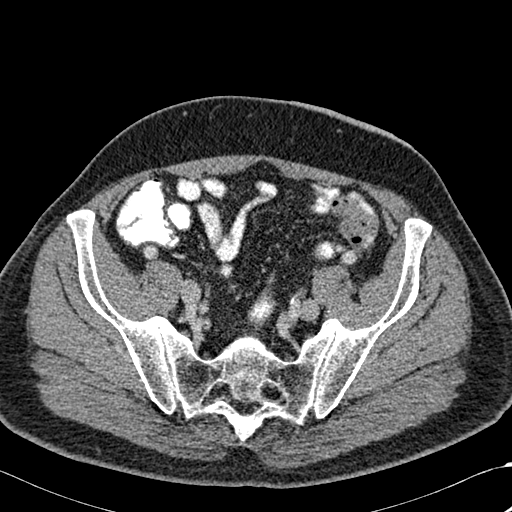 Computed tomography | 512x512
The bone lies within [x1=67, y1=210, x2=431, y2=439].